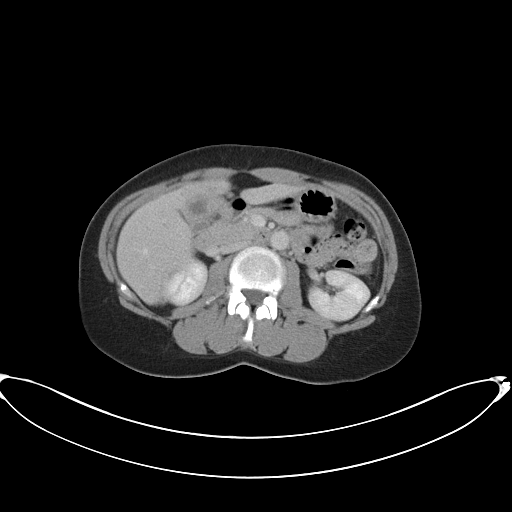 CT | Liver

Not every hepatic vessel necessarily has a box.
Hepatic vessel: bounding box <bbox>142, 248, 147, 254</bbox>.
Liver tumor: bounding box <bbox>184, 191, 211, 215</bbox>.